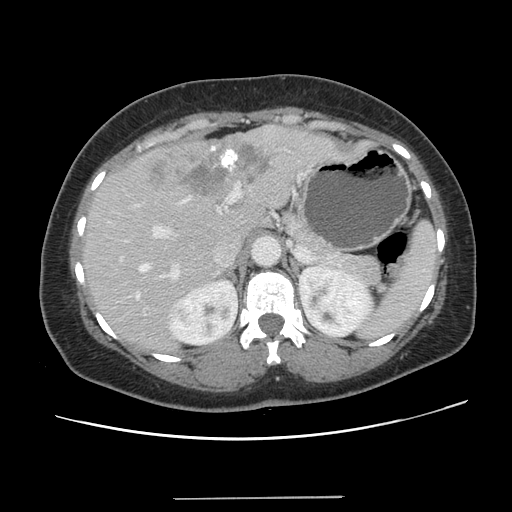
CT slice, Abdomen

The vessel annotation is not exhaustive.
liver tumor: {"x1": 152, "y1": 141, "x2": 272, "y2": 194} | hepatic vessel: {"x1": 229, "y1": 184, "x2": 240, "y2": 200}, {"x1": 135, "y1": 205, "x2": 137, "y2": 206}, {"x1": 161, "y1": 267, "x2": 178, "y2": 278}, {"x1": 140, "y1": 264, "x2": 149, "y2": 271}, {"x1": 153, "y1": 227, "x2": 168, "y2": 237}, {"x1": 182, "y1": 198, "x2": 189, "y2": 202}, {"x1": 218, "y1": 209, "x2": 220, "y2": 212}, {"x1": 120, "y1": 257, "x2": 122, "y2": 260}, {"x1": 136, "y1": 293, "x2": 139, "y2": 298}